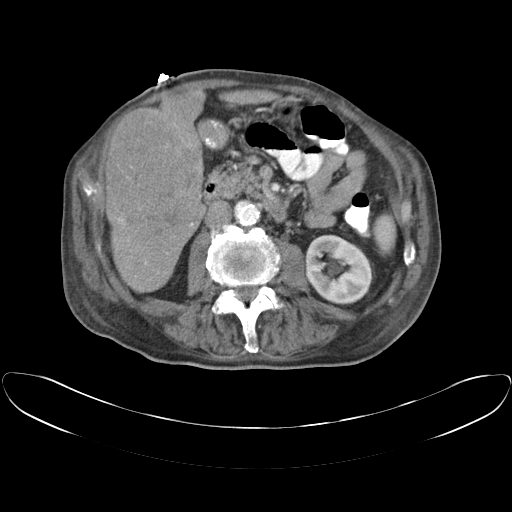
CT slice, Abdomen
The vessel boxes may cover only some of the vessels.
Findings:
• hepatic vessel: x1=127, y1=239, x2=129, y2=240; x1=166, y1=252, x2=167, y2=254; x1=157, y1=271, x2=158, y2=273; x1=117, y1=218, x2=124, y2=227
• liver tumor: x1=107, y1=110, x2=202, y2=245